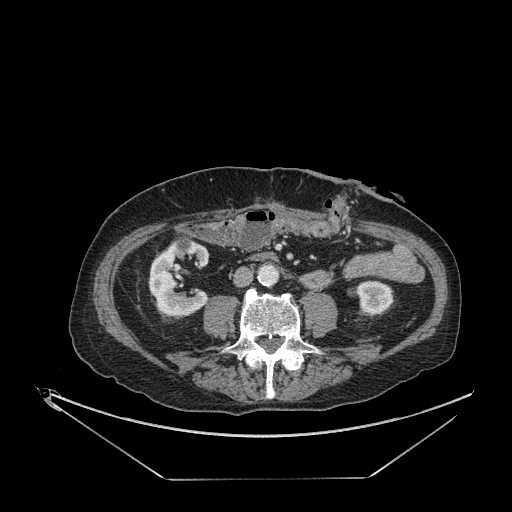 Abdomen | CT image
Kidney at x1=356 y1=281 x2=392 y2=315, x1=186 y1=242 x2=208 y2=266, x1=149 y1=244 x2=207 y2=315.